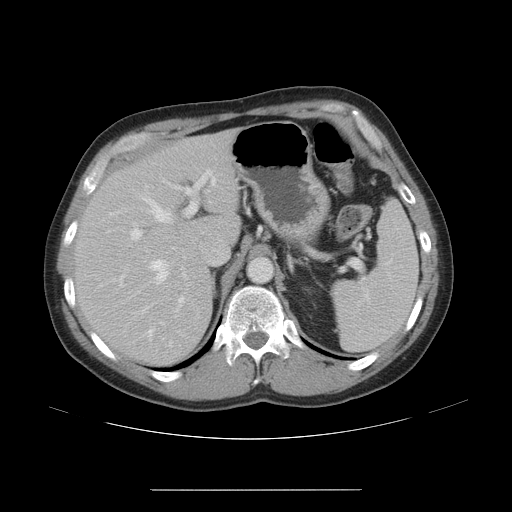 CT scan slice. Liver.
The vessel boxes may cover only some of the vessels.
hepatic vessel: [x1=174, y1=169, x2=211, y2=217], [x1=151, y1=260, x2=168, y2=281], [x1=181, y1=266, x2=183, y2=268], [x1=145, y1=329, x2=153, y2=339], [x1=133, y1=222, x2=135, y2=224], [x1=142, y1=196, x2=170, y2=221], [x1=183, y1=257, x2=185, y2=258], [x1=163, y1=180, x2=164, y2=181], [x1=178, y1=297, x2=182, y2=302], [x1=131, y1=229, x2=140, y2=239], [x1=173, y1=247, x2=175, y2=249], [x1=160, y1=322, x2=163, y2=324], [x1=211, y1=178, x2=215, y2=184], [x1=205, y1=190, x2=209, y2=192]